Brain. Slice 91 of 155. Image width 240 mm.
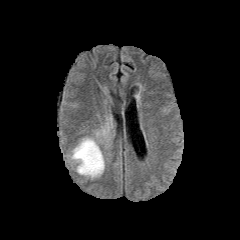
FLAIR MR image.
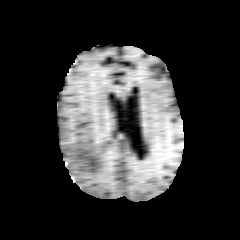
T1-weighted MR of the same slice.
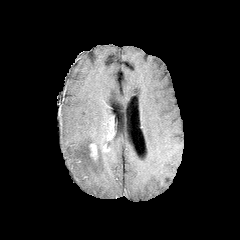
Post-contrast T1-weighted MR of the same slice.
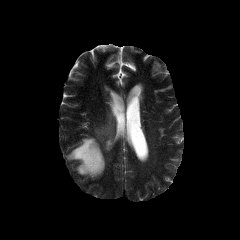
T2-weighted MR.
The enhancing tumor is at 90 144 97 157. The edema lies within 68 126 114 179.